Abdomen; Field of view 366 mm wide, 1.50 mm slice spacing; 512x512 px; Computed tomography; Slice 35 of 141 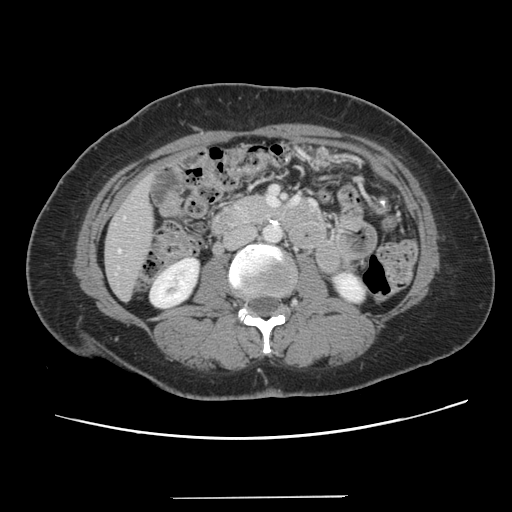
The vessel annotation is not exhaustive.
Hepatic vessel at left=118, top=249, right=120, bottom=252.